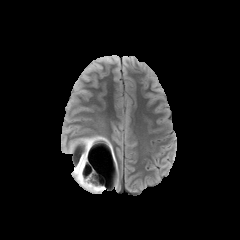
FLAIR MR.
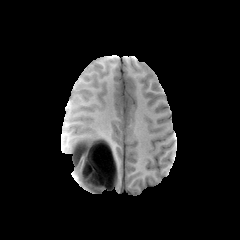
T1-weighted MR.
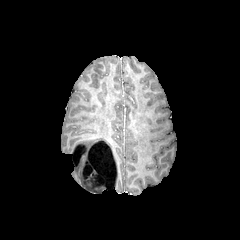
Post-contrast T1-weighted MRI.
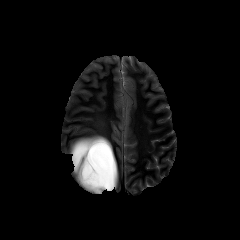
T2-weighted MR image.
240x240 px; Head
non-enhancing tumor core: rect(74, 140, 107, 188) | edema: rect(98, 143, 109, 154); rect(74, 156, 105, 193); rect(70, 136, 105, 161)